Slice 46 of 100 | Image width 353 mm | Abdomen | CT image
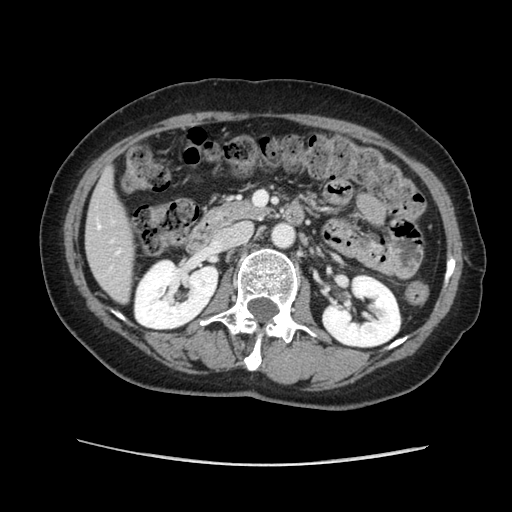

The pancreas is located at (203,199,270,229).